FLAIR magnetic resonance.
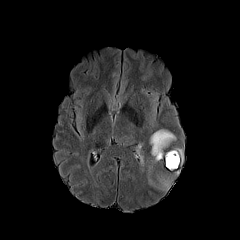
T1-weighted MRI.
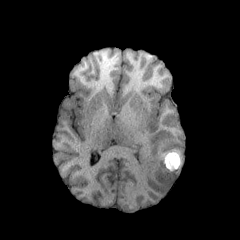
Post-contrast T1-weighted MR.
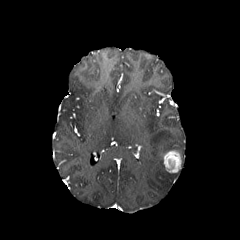
T2-weighted magnetic resonance.
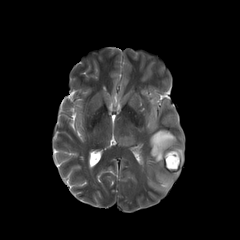
The enhancing tumor is bounded by 163 149 181 174. 2 edema regions appear at 149 130 175 163, 159 178 170 190.